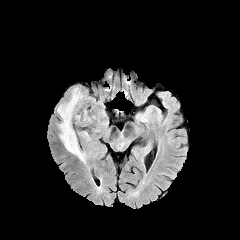
FLAIR MRI.
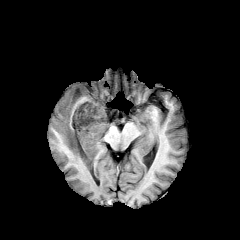
Same slice, T1-weighted magnetic resonance.
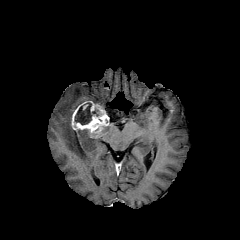
Post-contrast T1-weighted MR.
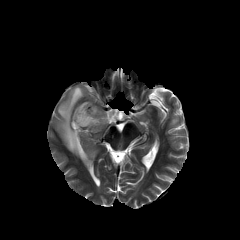
T2-weighted MR image.
Image size 240x240.
{
  "non-enhancing_tumor_core": [
    "box=[75, 102, 91, 124]"
  ],
  "enhancing_tumor": [
    "box=[71, 101, 109, 137]"
  ],
  "edema": [
    "box=[81, 131, 90, 140]",
    "box=[57, 87, 92, 164]"
  ]
}